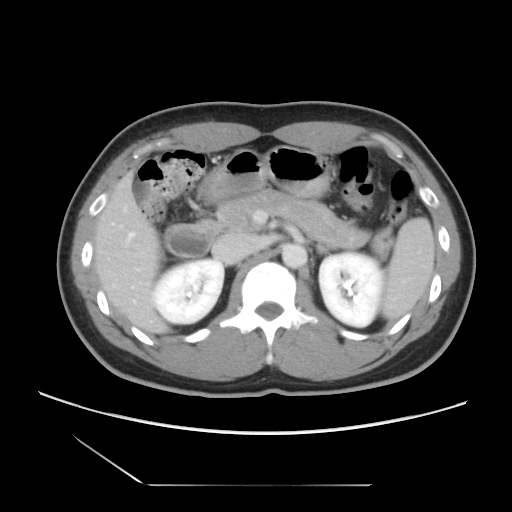
512x512, CT, Abdomen

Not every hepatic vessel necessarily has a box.
<segmentation>
  <hepatic_vessel>(left=130, top=234, right=132, bottom=236)</hepatic_vessel>
</segmentation>